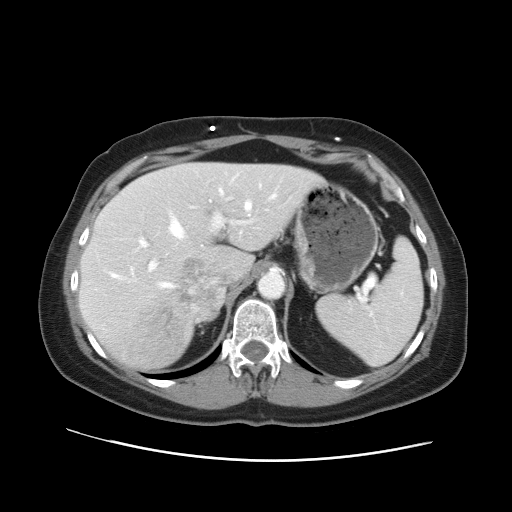
Abdomen | CT slice | 512x512
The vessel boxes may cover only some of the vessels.
Liver tumor — l=161, t=255, r=221, b=322.
Hepatic vessel — l=168, t=210, r=185, b=239; l=230, t=199, r=254, b=226; l=111, t=273, r=118, b=277; l=160, t=282, r=172, b=287; l=258, t=182, r=260, b=188; l=149, t=263, r=154, b=269; l=239, t=231, r=241, b=233; l=138, t=237, r=147, b=248; l=210, t=213, r=224, b=230.